Head
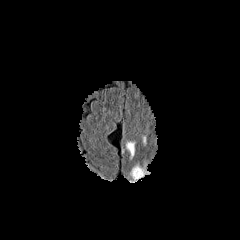
FLAIR MR image.
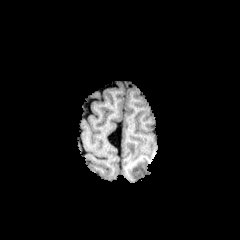
T1-weighted MR image.
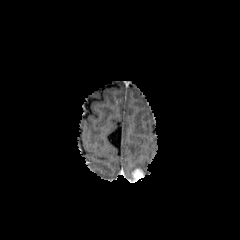
Same slice, post-contrast T1-weighted MR image.
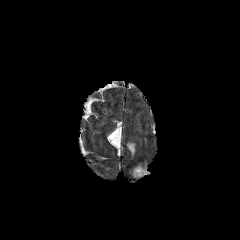
T2-weighted MR image.
Findings:
* edema: (126, 141, 135, 158), (131, 164, 150, 174)
* enhancing tumor: (131, 169, 143, 179)